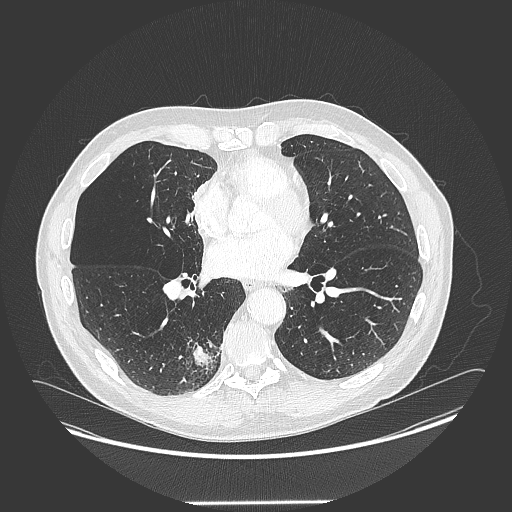 CT image | 512x512 px
The lung tumor is bounded by (193, 346, 211, 365).